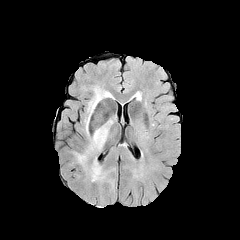
FLAIR magnetic resonance.
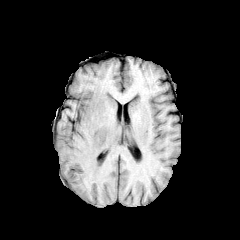
T1-weighted MRI.
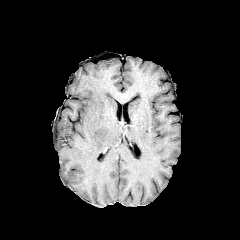
Same slice, post-contrast T1-weighted MR.
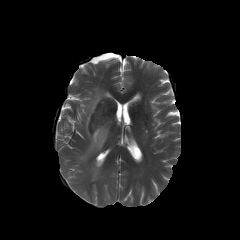
Same slice, T2-weighted MR image.
Head
3 edema regions are located at 76:120:112:168, 84:85:113:136, 91:159:107:181.